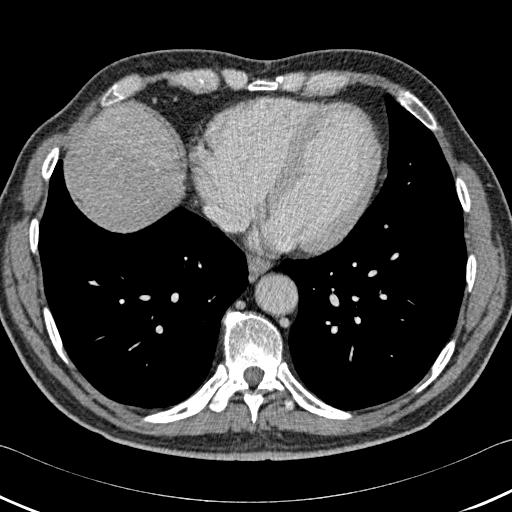

CT, Image size 512x512
{
  "liver": [
    "79 110 174 232"
  ],
  "bone": [
    "42 147 58 179",
    "456 178 470 211",
    "144 312 351 422",
    "248 76 284 90",
    "399 92 436 129",
    "44 308 67 363",
    "102 82 128 105",
    "416 341 454 392",
    "466 255 476 291",
    "29 219 38 252"
  ],
  "lung": [
    "38 159 250 408",
    "272 92 467 410"
  ]
}